FLAIR MRI.
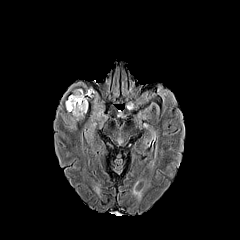
T1-weighted MRI.
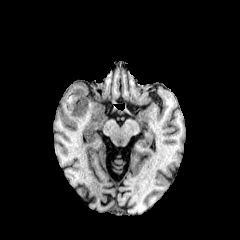
Post-contrast T1-weighted magnetic resonance.
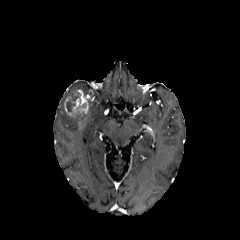
T2-weighted MR image.
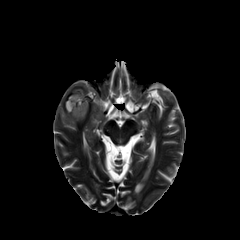
Brain | Image size 240x240
enhancing tumor: 64:89:89:118 | edema: 64:115:85:130 | non-enhancing tumor core: 66:99:72:112